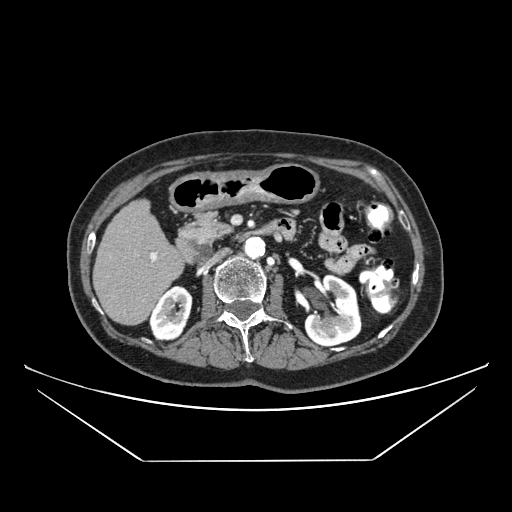

CT
Findings:
* pancreas: (x1=175, y1=209, x2=233, y2=265)
* pancreatic tumor: (x1=190, y1=238, x2=213, y2=265)